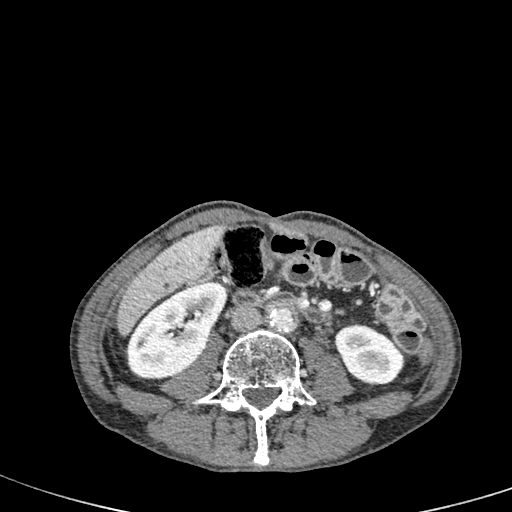

CT.

liver: l=118, t=224, r=223, b=336 | kidney: l=336, t=325, r=402, b=383; l=128, t=282, r=225, b=377